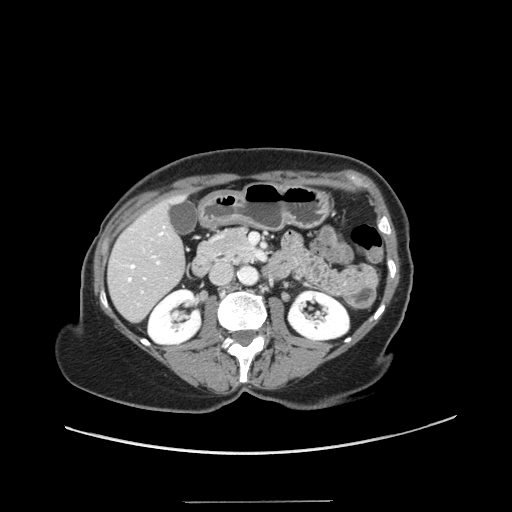

Image size 512x512 | Computed tomography | Liver
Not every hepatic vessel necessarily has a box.
{"hepatic_vessel": ["l=128, t=278, r=130, b=280", "l=160, t=227, r=164, b=234", "l=131, t=264, r=133, b=267", "l=157, t=260, r=159, b=263"]}